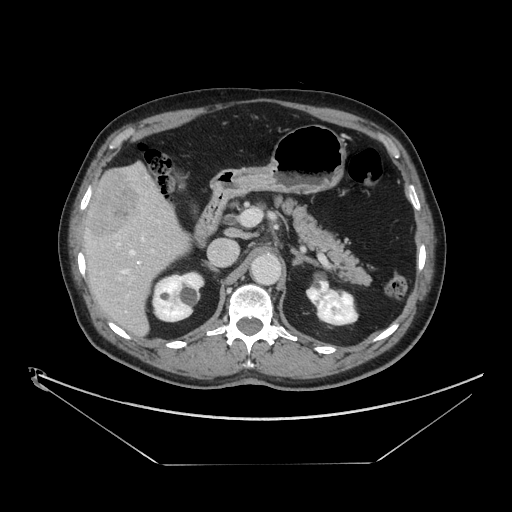 Liver; Image size 512x512; CT scan slice
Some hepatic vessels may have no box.
Segmented structures:
- liver tumor: [87, 169, 141, 238]
- hepatic vessel: [131, 276, 133, 279], [152, 250, 153, 251], [130, 250, 134, 254], [117, 243, 120, 245], [141, 236, 143, 240], [138, 262, 140, 263], [122, 269, 128, 273]